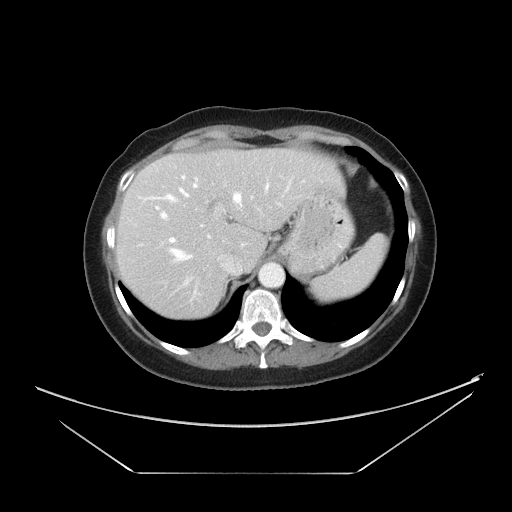

CT slice | Liver
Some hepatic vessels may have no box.
The top 15 hepatic vessel regions (of 20) appear at x1=192, y1=291, x2=195, y2=298; x1=143, y1=194, x2=174, y2=201; x1=287, y1=181, x2=290, y2=189; x1=169, y1=248, x2=191, y2=261; x1=161, y1=213, x2=166, y2=218; x1=179, y1=188, x2=188, y2=196; x1=241, y1=243, x2=245, y2=245; x1=213, y1=203, x2=224, y2=220; x1=199, y1=223, x2=206, y2=226; x1=193, y1=178, x2=197, y2=187; x1=218, y1=255, x2=241, y2=274; x1=233, y1=192, x2=241, y2=205; x1=266, y1=184, x2=268, y2=190; x1=183, y1=277, x2=191, y2=285; x1=169, y1=238, x2=174, y2=242.